Brain.
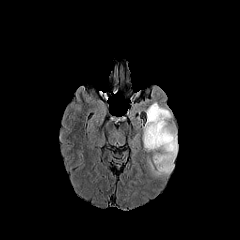
FLAIR magnetic resonance.
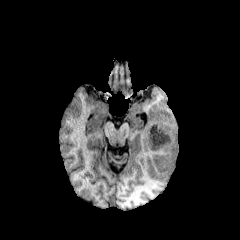
T1-weighted MR image of the same slice.
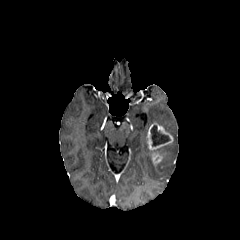
Post-contrast T1-weighted MR image.
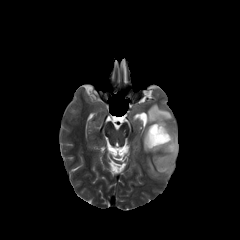
T2-weighted MRI of the same slice.
Non-enhancing tumor core at x1=150, y1=125, x2=168, y2=146.
Enhancing tumor at x1=145, y1=123, x2=172, y2=164.
Edema at x1=140, y1=103, x2=178, y2=175.